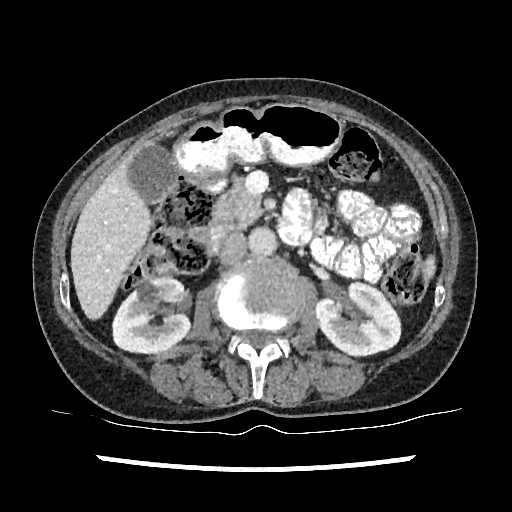

512x512 px; Liver; CT

Liver at l=71, t=139, r=155, b=319.
Kidney at l=113, t=277, r=191, b=352; l=316, t=283, r=400, b=354.